Slice index 396. Computed tomography. 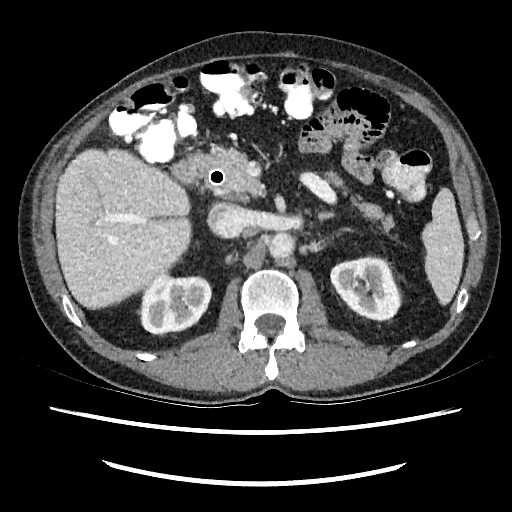

2 kidney regions are bounded by x1=142 y1=274 x2=210 y2=333, x1=331 y1=258 x2=399 y2=319. The liver appears at x1=56 y1=148 x2=190 y2=307.